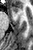

MR; Medial temporal lobe
anterior hippocampus: {"x1": 11, "y1": 7, "x2": 18, "y2": 12}